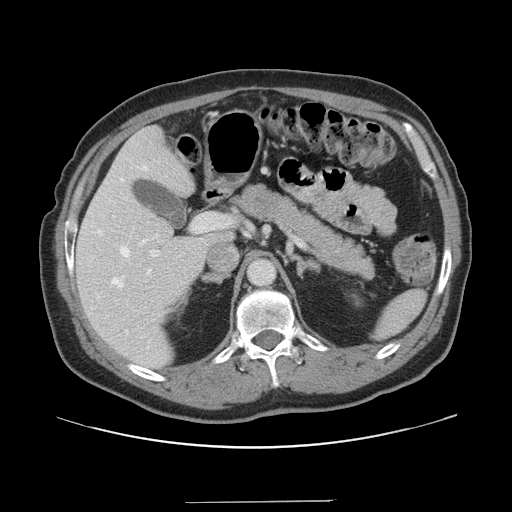
Abdomen, Computed tomography
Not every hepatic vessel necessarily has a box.
9 hepatic vessel regions are located at (192,213,230,231), (147,270,150,273), (125,329,128,334), (120,178,123,181), (112,278,122,287), (98,230,100,232), (141,166,146,170), (150,250,159,256), (120,246,129,257).